Slice index 36. Liver. Field of view 413 mm wide, 5.00 mm slice spacing. CT image. 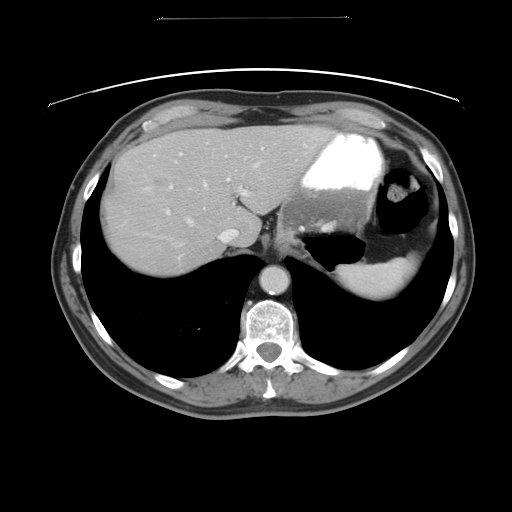
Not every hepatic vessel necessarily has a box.
Hepatic vessel = (left=145, top=186, right=153, bottom=189), (left=180, top=153, right=182, bottom=154), (left=169, top=185, right=172, bottom=188), (left=166, top=209, right=170, bottom=213), (left=219, top=229, right=237, bottom=241), (left=238, top=186, right=250, bottom=195), (left=179, top=242, right=182, bottom=245), (left=187, top=218, right=193, bottom=224), (left=261, top=147, right=263, bottom=149), (left=175, top=160, right=176, bottom=162), (left=177, top=255, right=181, bottom=259), (left=235, top=169, right=237, bottom=170), (left=227, top=177, right=230, bottom=180).